Slice 221 of 276 | Image width 343 mm | 512x512 | CT scan slice | Liver
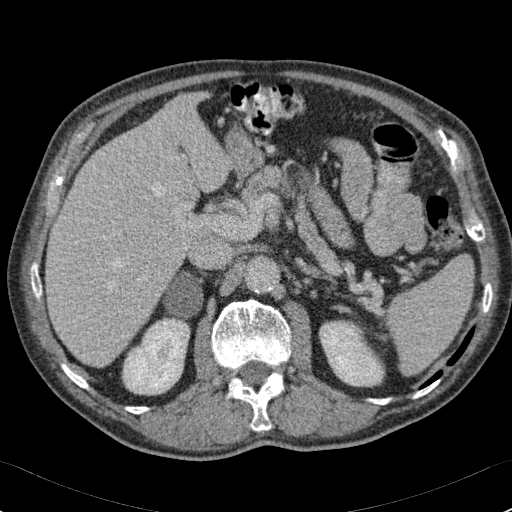
2 kidney regions are located at (x1=320, y1=321, x2=383, y2=385), (x1=123, y1=319, x2=188, y2=393). The liver appears at (x1=46, y1=95, x2=228, y2=365).